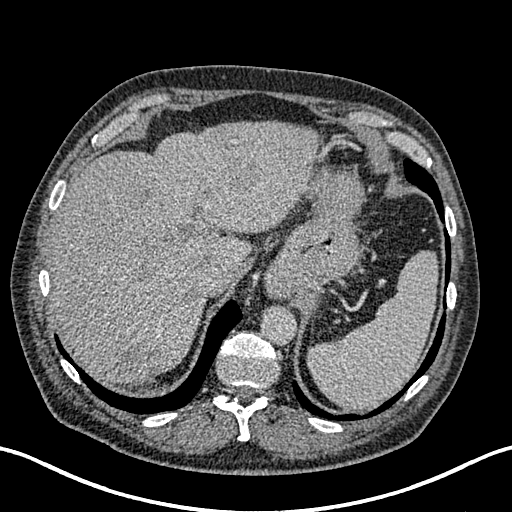
Liver | CT slice

2 liver regions appear at [178, 267, 194, 279], [49, 122, 319, 385]. 6 liver lesion regions are bounded by [188, 205, 209, 222], [137, 224, 213, 285], [226, 160, 259, 190], [200, 186, 213, 201], [117, 344, 164, 377], [157, 276, 200, 308].